Slice 23/93, CT slice, Field of view 453x453 mm, Abdomen

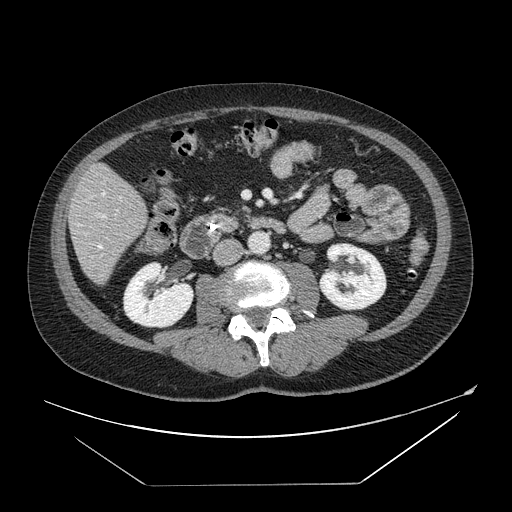

• pancreas: [208, 211, 237, 233]